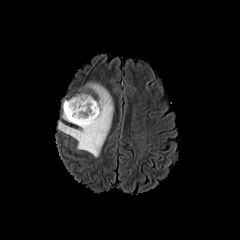
FLAIR MR.
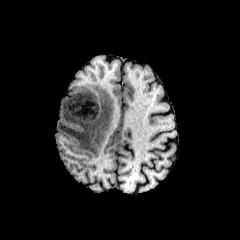
T1-weighted MR.
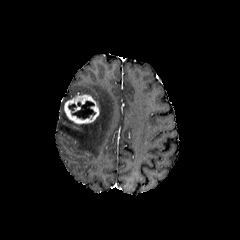
Same slice, post-contrast T1-weighted magnetic resonance.
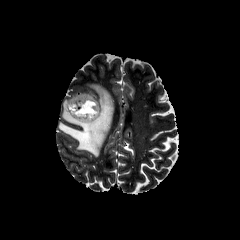
T2-weighted MRI.
Edema: bounding box box(57, 83, 114, 157).
Enhancing tumor: bounding box box(64, 94, 99, 124).
Non-enhancing tumor core: bounding box box(72, 101, 95, 118).